240x240 px | Slice index 130
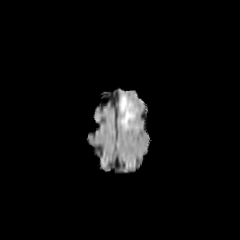
FLAIR MR.
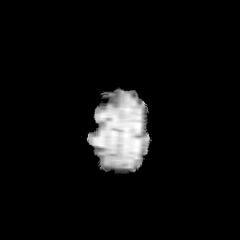
T1-weighted MR image.
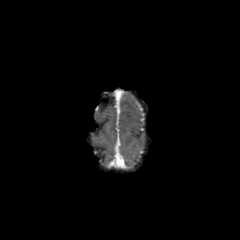
Post-contrast T1-weighted magnetic resonance of the same slice.
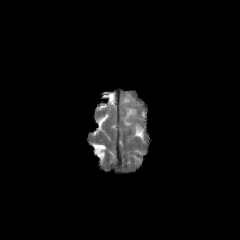
T2-weighted MR image of the same slice.
<segmentation>
  <edema>120,96,135,127</edema>
</segmentation>